Slice index 52.
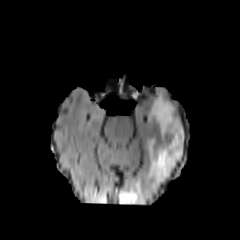
FLAIR MR.
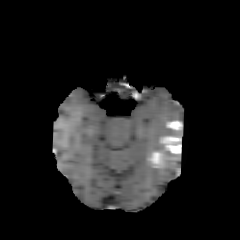
T1-weighted MR image.
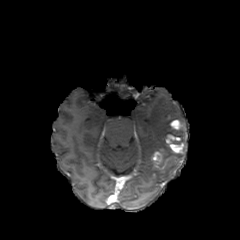
Same slice, post-contrast T1-weighted MRI.
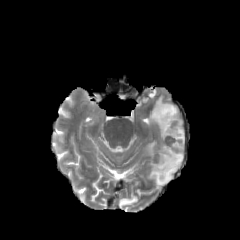
Same slice, T2-weighted MR.
edema:
  - box=[119, 197, 137, 203]
  - box=[146, 92, 184, 184]
non-enhancing_tumor_core:
  - box=[160, 155, 177, 164]
enhancing_tumor:
  - box=[170, 120, 182, 129]
  - box=[152, 152, 163, 164]
  - box=[166, 134, 185, 153]